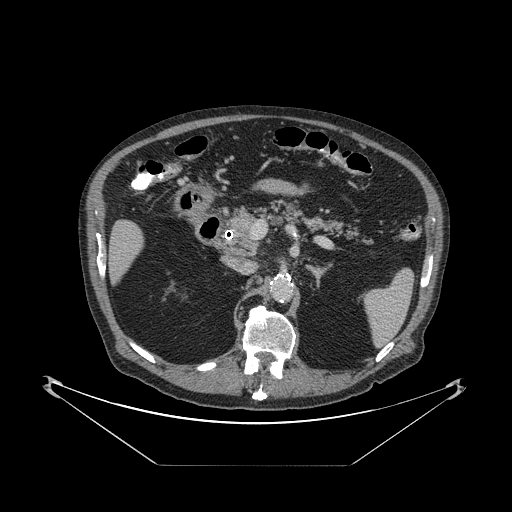 CT scan slice

pancreas: 349,226,357,235; 226,201,342,251 | pancreatic tumor: 232,218,251,242